Image width 700 mm. Slice index 692. 512x512. CT image.
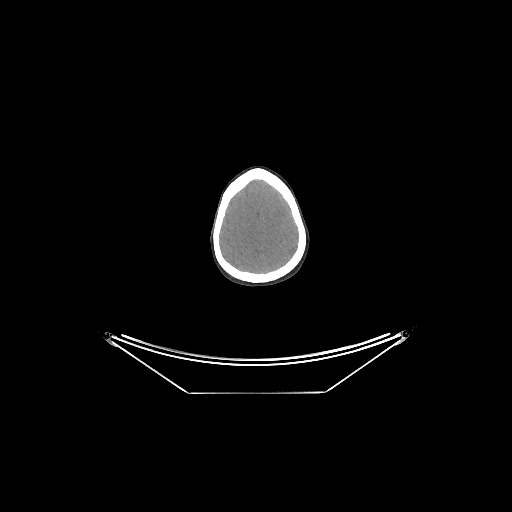

{"brain": ["bbox(219, 179, 298, 274)"]}